Field of view 240 mm wide, 1.00 mm slice spacing | Brain
FLAIR magnetic resonance.
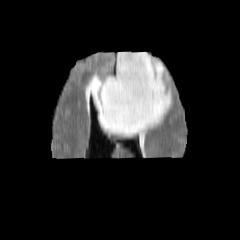
T1-weighted MR.
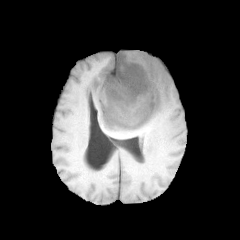
Post-contrast T1-weighted MR.
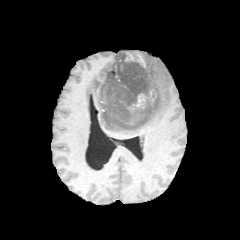
T2-weighted MR.
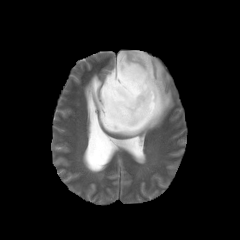
The non-enhancing tumor core is bounded by l=101, t=49, r=157, b=126. The enhancing tumor is bounded by l=137, t=94, r=144, b=106. The edema lies within l=90, t=51, r=173, b=135.